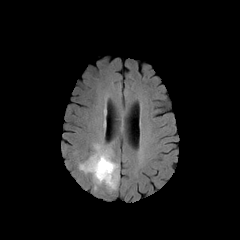
FLAIR MR image.
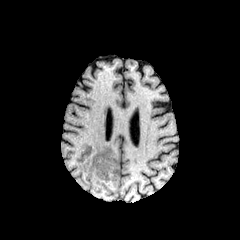
T1-weighted magnetic resonance.
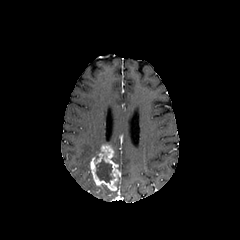
Same slice, post-contrast T1-weighted MR.
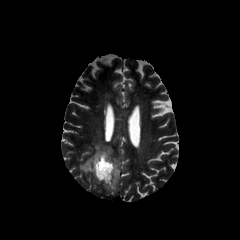
T2-weighted MR image.
Head
Annotated regions:
- non-enhancing tumor core: (x1=95, y1=155, x2=114, y2=182)
- enhancing tumor: (x1=90, y1=145, x2=119, y2=191)
- edema: (x1=78, y1=141, x2=102, y2=174)